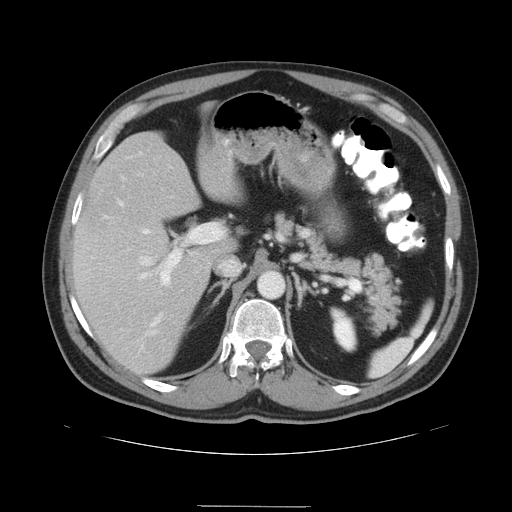

CT image; Liver

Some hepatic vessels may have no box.
hepatic vessel: box=[160, 249, 181, 285]; box=[140, 346, 143, 352]; box=[138, 273, 151, 279]; box=[104, 216, 109, 218]; box=[122, 177, 125, 180]; box=[118, 200, 123, 206]; box=[140, 153, 141, 154]; box=[220, 260, 240, 274]; box=[146, 314, 162, 335]; box=[186, 224, 224, 243]; box=[139, 257, 152, 266]; box=[143, 229, 149, 234]